FLAIR MRI.
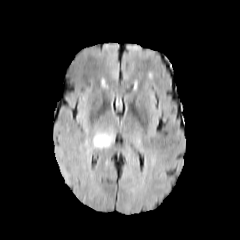
T1-weighted MRI.
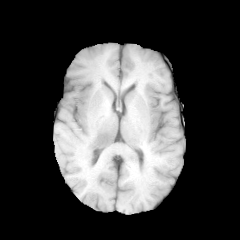
Post-contrast T1-weighted MR image.
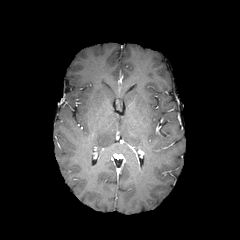
T2-weighted MR image.
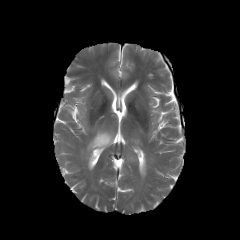
Head
The edema lies within box(87, 131, 112, 152).